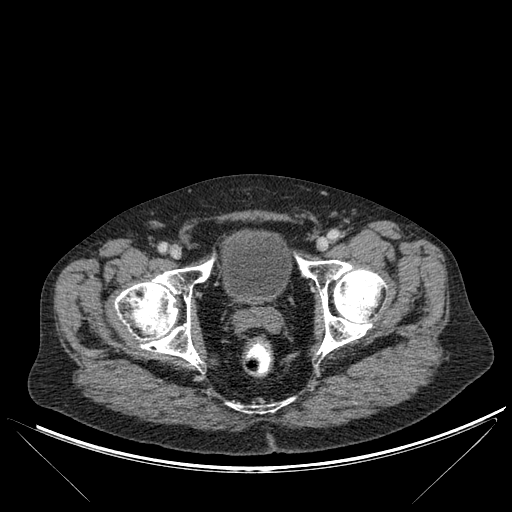 Image size 512x512 | CT | Pelvis

4 bone regions are located at [x1=115, y1=259, x2=213, y2=366], [x1=227, y1=403, x2=240, y2=409], [x1=249, y1=404, x2=277, y2=413], [x1=296, y1=257, x2=384, y2=356]. The urinary bladder is located at [x1=219, y1=229, x2=292, y2=299].